CT; Pelvis; 512x512 px; Slice 97 of 986
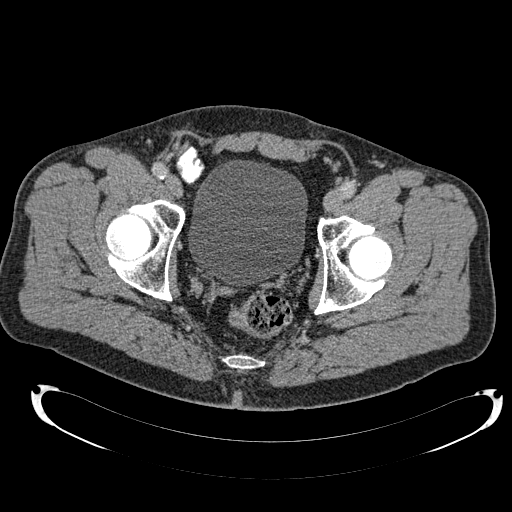

The urinary bladder lies within (x1=188, y1=160, x2=307, y2=286).